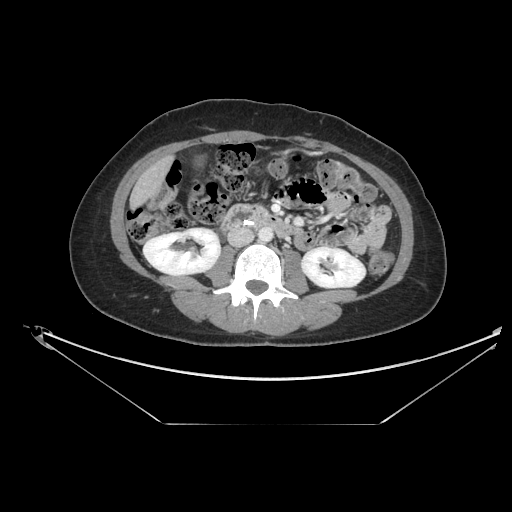

Abdomen; Computed tomography
{
  "pancreas": [
    "<bbox>254, 207, 267, 226</bbox>"
  ]
}